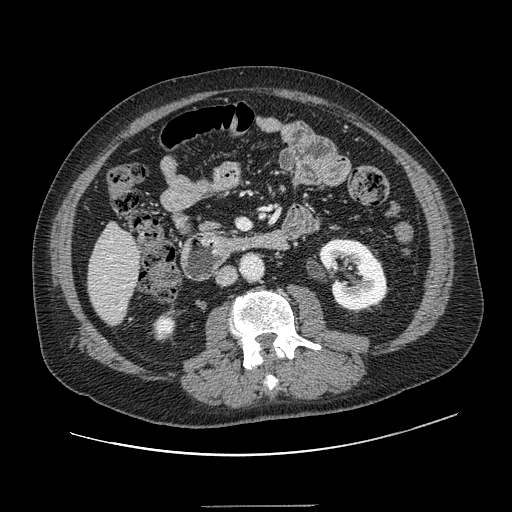

Abdomen. Computed tomography.

Pancreas at (x1=199, y1=220, x2=225, y2=239).